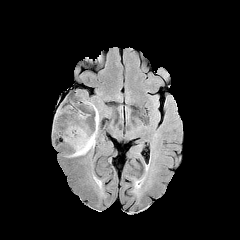
FLAIR magnetic resonance.
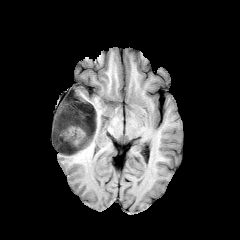
Same slice, T1-weighted MRI.
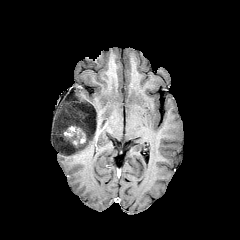
Post-contrast T1-weighted magnetic resonance.
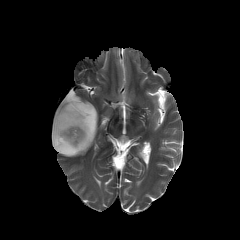
T2-weighted MR image of the same slice.
Brain
Findings:
- enhancing tumor: box=[80, 132, 85, 143]; box=[64, 126, 80, 137]
- non-enhancing tumor core: box=[53, 94, 98, 155]
- edema: box=[77, 139, 95, 154]